Field of view 380x380 mm. CT image. Lower abdomen.
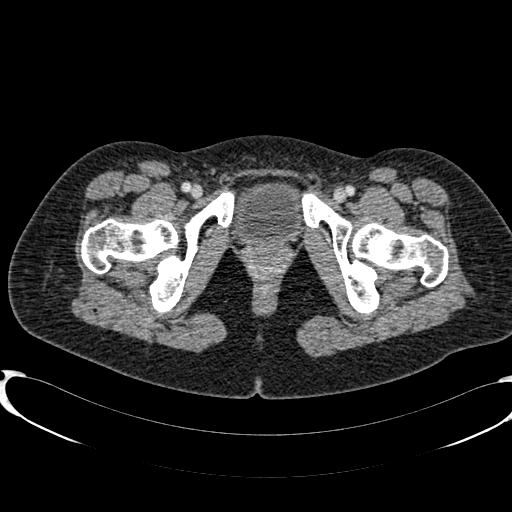 urinary_bladder:
  - (x1=228, y1=181, x2=307, y2=245)